FLAIR MR.
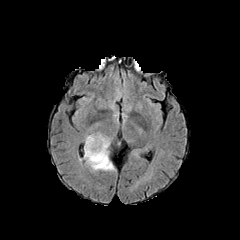
T1-weighted MRI.
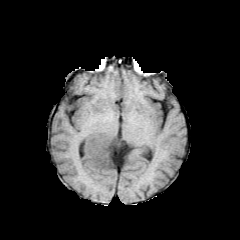
Post-contrast T1-weighted MR image.
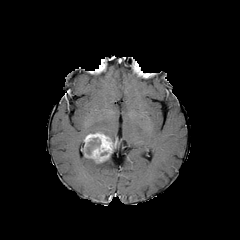
T2-weighted MR.
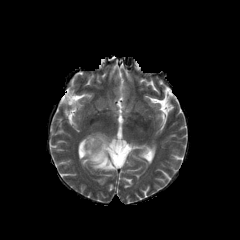
Head, Image size 240x240
<segmentation>
  <edema>(79, 156, 115, 171)</edema>
  <enhancing_tumor>(81, 133, 119, 163)</enhancing_tumor>
</segmentation>